CT slice 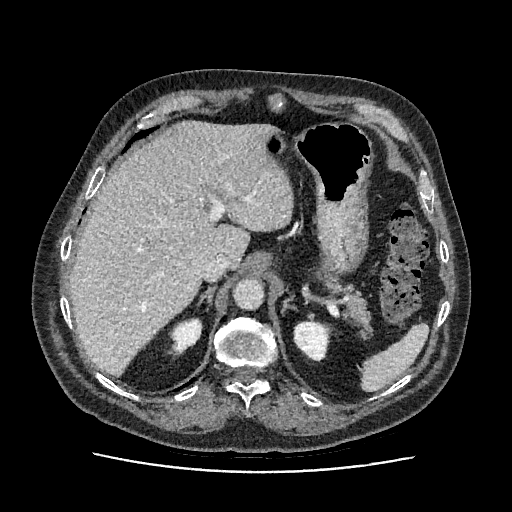 {"kidney": ["[295,322,326,359]", "[174,320,200,350]"], "liver": ["[71,121,292,375]"]}